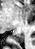

Hippocampus | MR
Annotated regions:
* posterior hippocampus: l=10, t=34, r=23, b=42